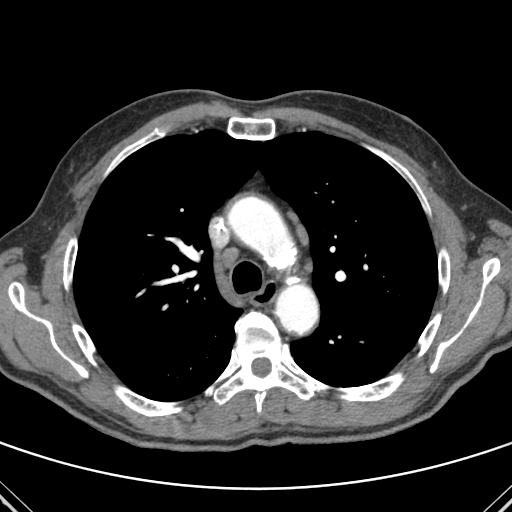

Chest, CT scan slice
{"lung": ["73,130,437,401"], "bone": ["63,238,77,289", "337,373,403,401", "438,249,450,293", "430,329,462,372", "106,135,150,173", "114,386,181,416", "205,311,329,412", "8,282,88,377", "418,313,441,356", "72,323,96,365", "463,258,499,328", "227,117,274,140", "369,147,425,202"]}